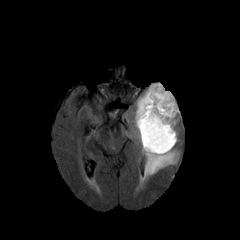
FLAIR MR image.
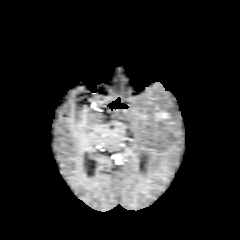
T1-weighted magnetic resonance.
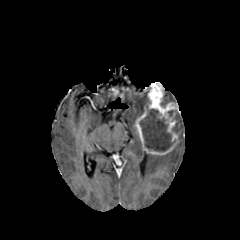
Post-contrast T1-weighted magnetic resonance of the same slice.
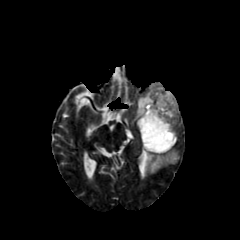
Same slice, T2-weighted MRI.
Image size 240x240. Brain.
<segmentation>
  <edema>129 90 147 138, 140 148 179 181</edema>
  <non-enhancing_tumor_core>140 109 174 151</non-enhancing_tumor_core>
  <enhancing_tumor>133 82 180 155</enhancing_tumor>
</segmentation>